CT scan slice, Slice index 14, Liver 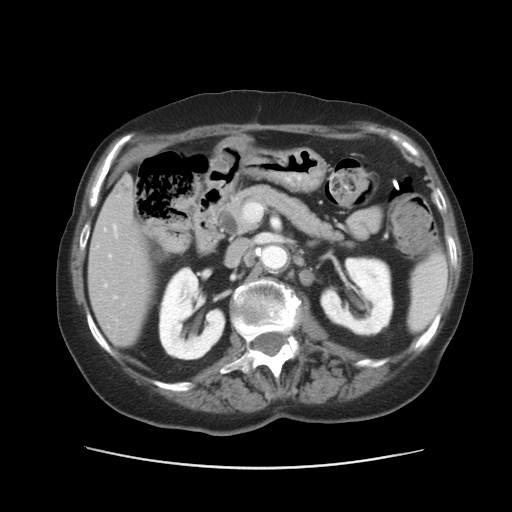

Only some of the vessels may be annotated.
Hepatic vessel: bounding box rect(113, 296, 115, 298); rect(108, 254, 111, 258); rect(103, 229, 105, 230); rect(239, 201, 264, 224); rect(236, 199, 237, 200); rect(113, 225, 117, 238); rect(96, 245, 98, 247); rect(103, 284, 106, 286).